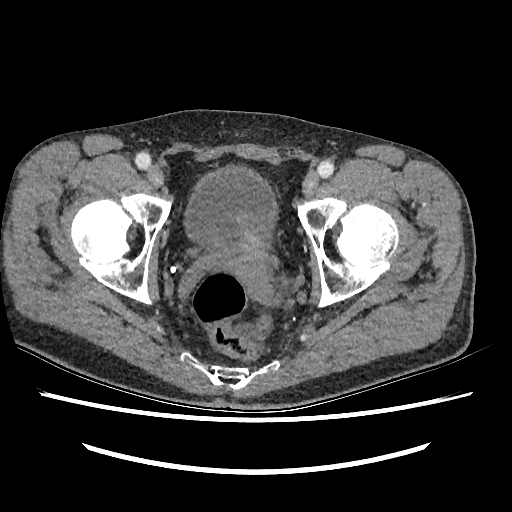

Pelvis | CT image | 512x512 px

Segmented structures:
- urinary bladder: rect(184, 171, 274, 248)